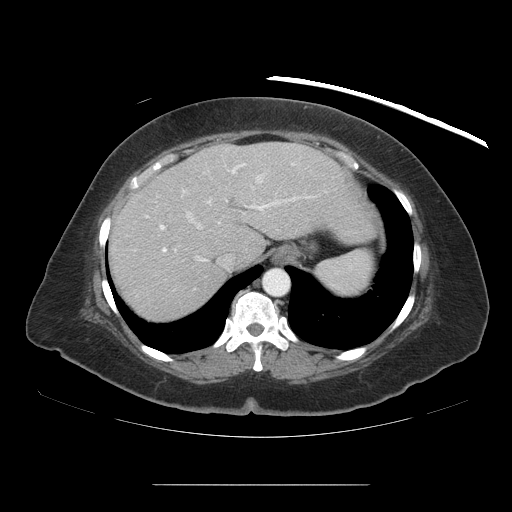
CT scan slice; Liver

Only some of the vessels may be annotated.
12 hepatic vessel regions are bounded by left=252, top=187, right=253, bottom=188; left=207, top=199, right=210, bottom=203; left=248, top=204, right=264, bottom=212; left=159, top=224, right=165, bottom=229; left=255, top=174, right=263, bottom=183; left=218, top=255, right=232, bottom=268; left=162, top=247, right=166, bottom=252; left=183, top=190, right=186, bottom=192; left=228, top=168, right=235, bottom=174; left=186, top=212, right=201, bottom=228; left=195, top=255, right=208, bottom=261; left=218, top=222, right=219, bottom=223.